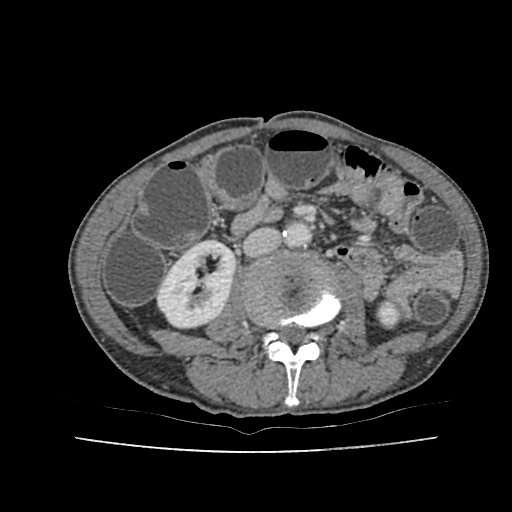 Abdomen, CT slice
Annotated regions:
• kidney: 381,307,395,322; 158,241,234,326